CT scan slice.
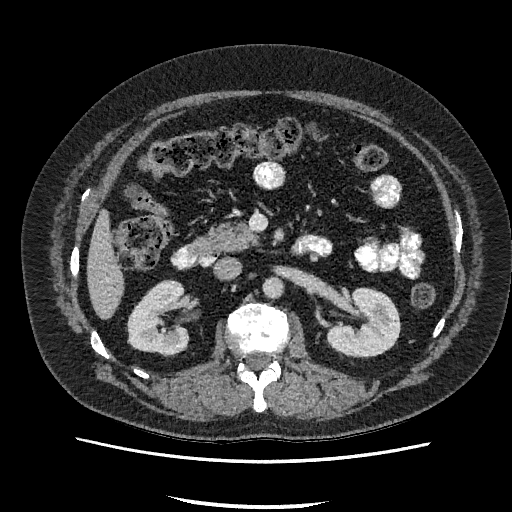

The liver is bounded by box=[88, 210, 124, 318]. 2 kidney regions are bounded by box=[128, 281, 187, 353]; box=[328, 289, 399, 355].